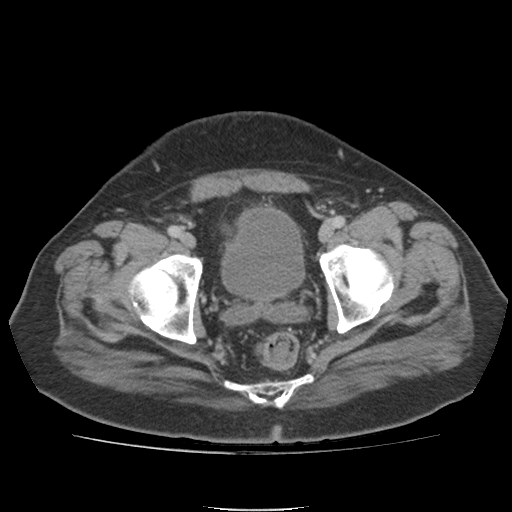
Computed tomography
{"urinary_bladder": ["(left=227, top=215, right=300, bottom=302)"]}